Slice 72/83, 512x512, CT image

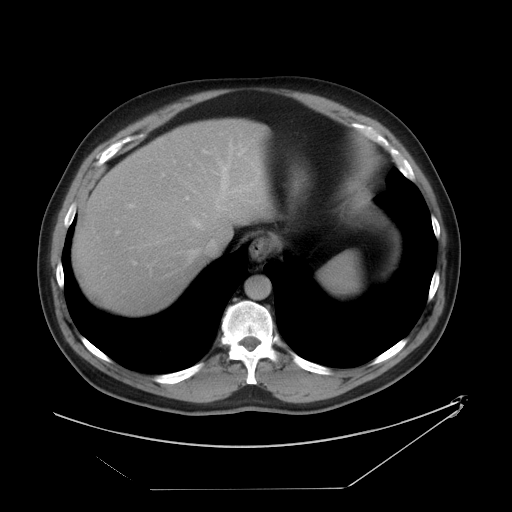

Spleen: [x1=319, y1=252, x2=362, y2=297].